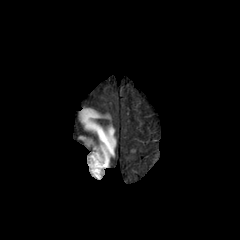
FLAIR MR image.
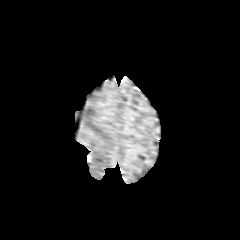
T1-weighted MRI.
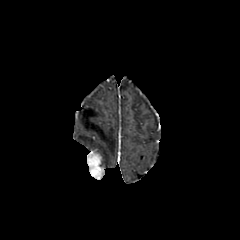
Post-contrast T1-weighted MR of the same slice.
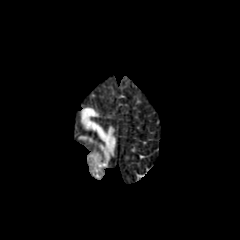
T2-weighted magnetic resonance.
240x240. Head.
Edema: bounding box [79,136,93,145], [80,108,115,167].
Enhancing tumor: bounding box [87,148,106,179].